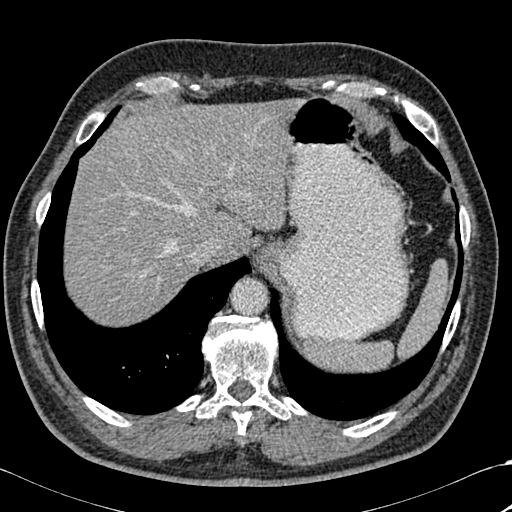 CT scan slice
- bone: [144, 78, 177, 91], [76, 113, 103, 143], [466, 211, 470, 245], [31, 281, 42, 326], [443, 303, 459, 348], [177, 315, 305, 435], [343, 412, 395, 437], [401, 100, 438, 143], [84, 397, 129, 426], [36, 193, 50, 224], [459, 207, 464, 245], [341, 83, 385, 95]
- liver: [65, 100, 295, 325]
- lung: [392, 113, 450, 181], [270, 189, 465, 420], [37, 106, 251, 414]